Liver. Slice index 14. CT scan slice.
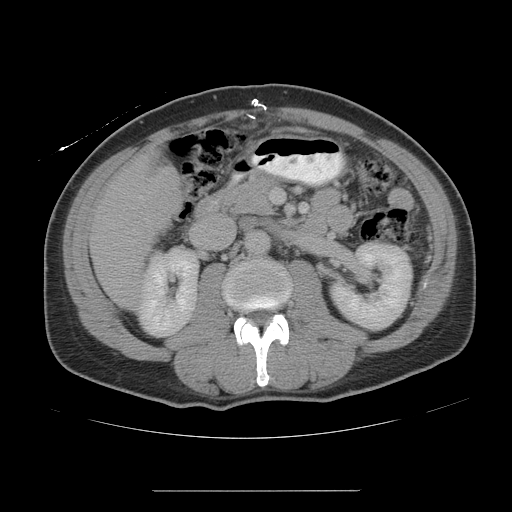
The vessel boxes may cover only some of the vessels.
Hepatic vessel: 134, 263, 138, 266.